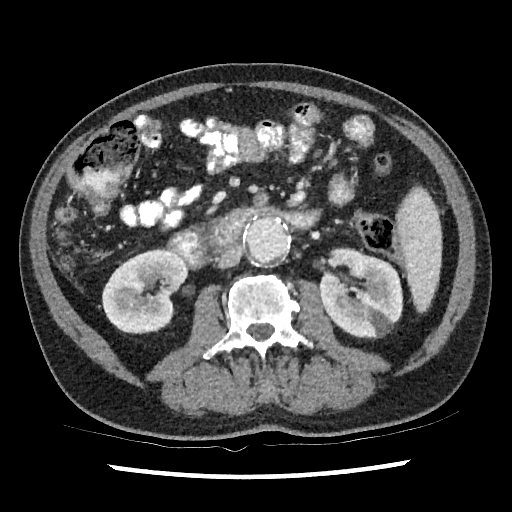
512x512; Abdomen; CT scan slice
kidney: <bbox>320, 249, 402, 336</bbox>, <bbox>102, 250, 187, 332</bbox>